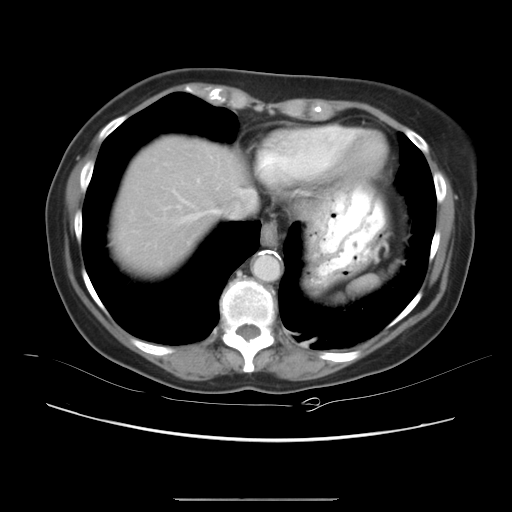 512x512 | CT image | Abdomen

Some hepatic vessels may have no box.
hepatic_vessel:
  - 183 219 187 220
  - 177 206 179 207
  - 197 180 198 181